Brain; Slice 34 of 155
FLAIR MR image.
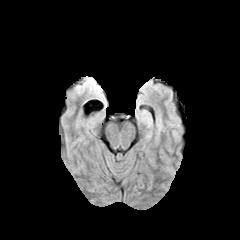
T1-weighted magnetic resonance.
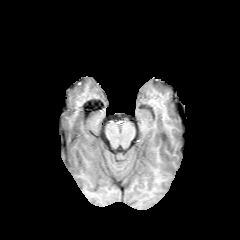
Post-contrast T1-weighted MR image.
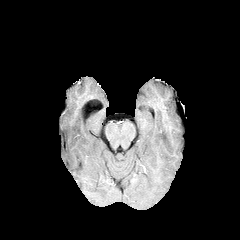
T2-weighted magnetic resonance.
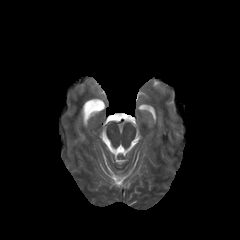
Edema = 137,93,145,103.